Head. Image width 240 mm. Slice index 91.
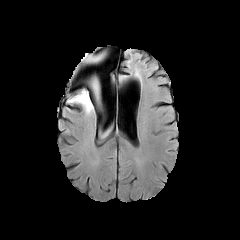
FLAIR MR image.
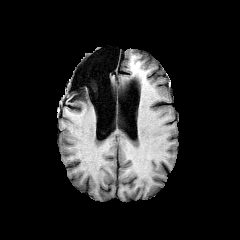
T1-weighted MR image.
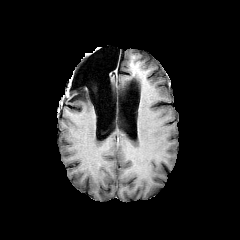
Post-contrast T1-weighted MR.
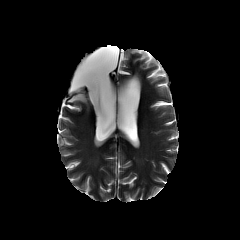
T2-weighted MRI.
2 edema regions are located at (90,54,103,62), (68,90,99,115). The non-enhancing tumor core lies within (90,79,98,92).